CT | Slice index 24
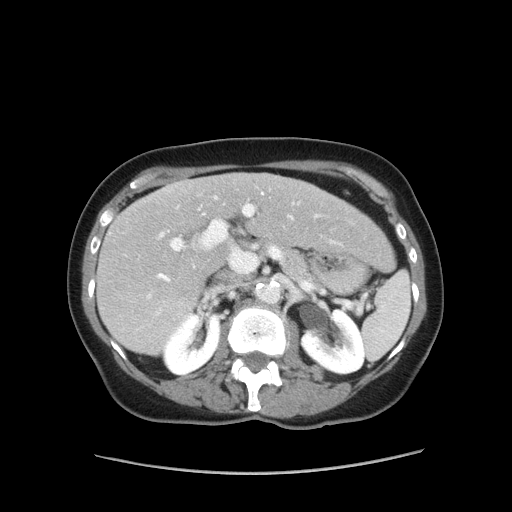
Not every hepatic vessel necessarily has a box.
[15/17] hepatic vessel: rect(157, 229, 170, 238); rect(222, 203, 224, 205); rect(168, 217, 259, 275); rect(211, 194, 219, 200); rect(330, 241, 342, 245); rect(287, 214, 292, 220); rect(157, 310, 160, 313); rect(198, 206, 201, 209); rect(291, 201, 299, 205); rect(289, 269, 292, 275); rect(158, 273, 168, 280); rect(191, 259, 195, 268); rect(314, 214, 321, 217); rect(242, 199, 256, 215); rect(267, 245, 285, 264) | liver tumor: rect(162, 276, 198, 321)